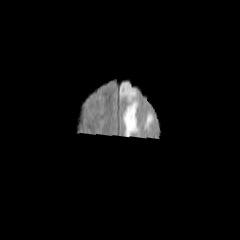
FLAIR MR image.
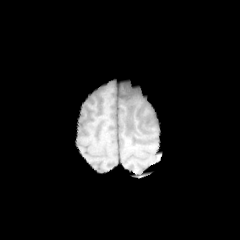
T1-weighted magnetic resonance of the same slice.
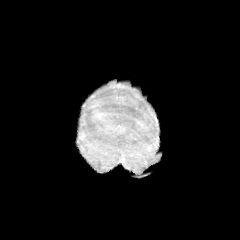
Post-contrast T1-weighted MR of the same slice.
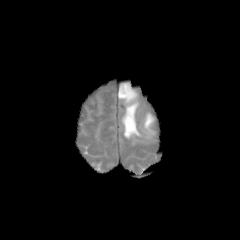
Same slice, T2-weighted MRI.
edema: 118, 81, 142, 138; 144, 113, 155, 129